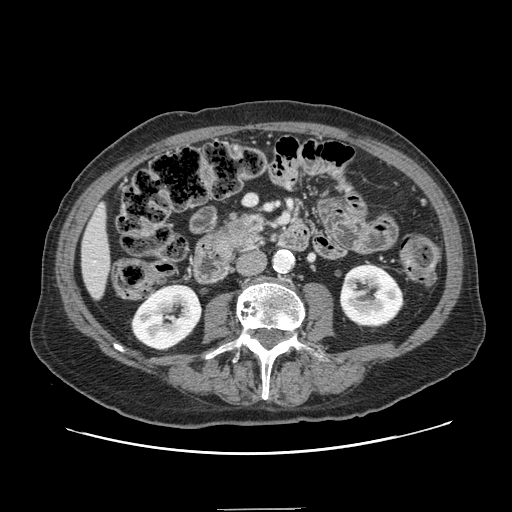

CT image
Pancreas: x1=218, y1=213, x2=262, y2=252.